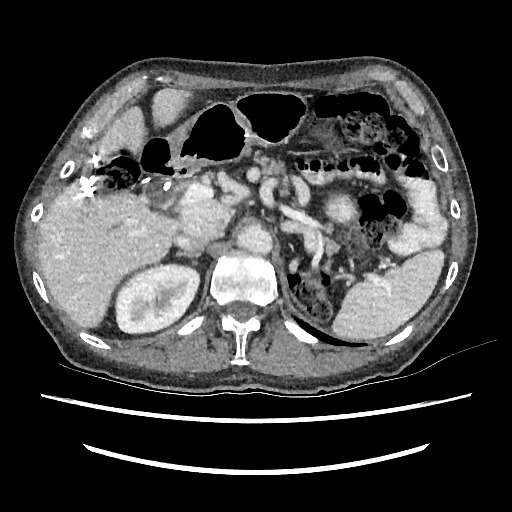

Image size 512x512, CT image

<segmentation>
  <liver>(94,107,144,153), (153,89,189,124), (39,188,180,326)</liver>
  <kidney>(116,265,199,332)</kidney>
</segmentation>